CT | Abdomen 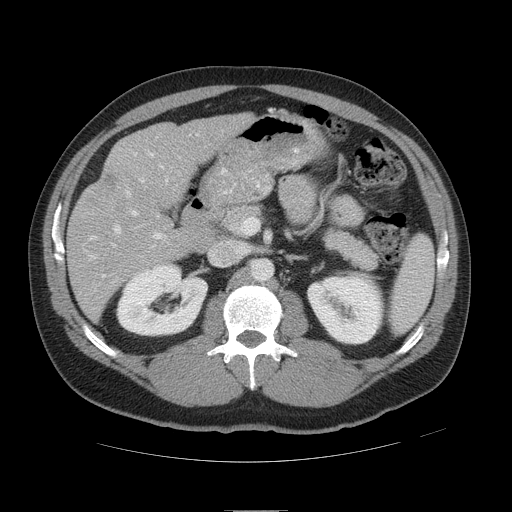

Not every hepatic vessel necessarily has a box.
liver tumor: <box>106,175,117,185</box> | hepatic vessel: <box>150,245,154,247</box>, <box>126,191,130,195</box>, <box>113,244,115,246</box>, <box>166,179,167,181</box>, <box>132,211,136,214</box>, <box>102,274,104,276</box>, <box>134,153,136,155</box>, <box>90,236,95,239</box>, <box>150,153,153,156</box>, <box>140,179,143,181</box>, <box>154,232,165,238</box>, <box>114,226,120,232</box>